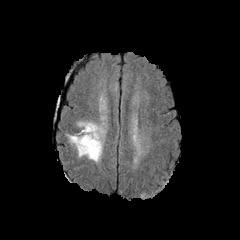
FLAIR magnetic resonance.
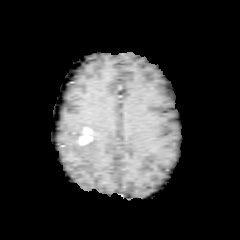
T1-weighted MR image of the same slice.
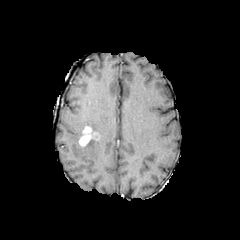
Post-contrast T1-weighted MRI.
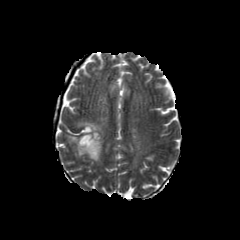
T2-weighted MR.
240x240
edema: [78, 122, 100, 131], [68, 131, 102, 161] | enhancing tumor: [78, 125, 98, 147]